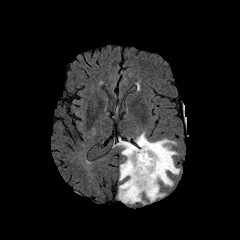
FLAIR MRI.
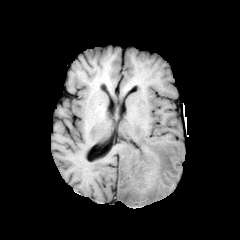
Same slice, T1-weighted magnetic resonance.
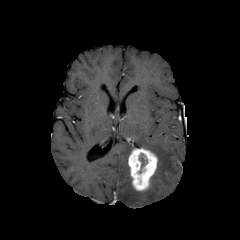
Post-contrast T1-weighted MR image.
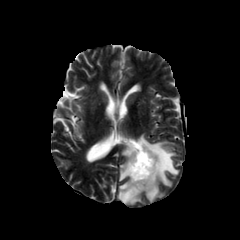
Same slice, T2-weighted MR.
Brain
Enhancing tumor at 127:145:158:191.
Edema at 113:132:179:204.